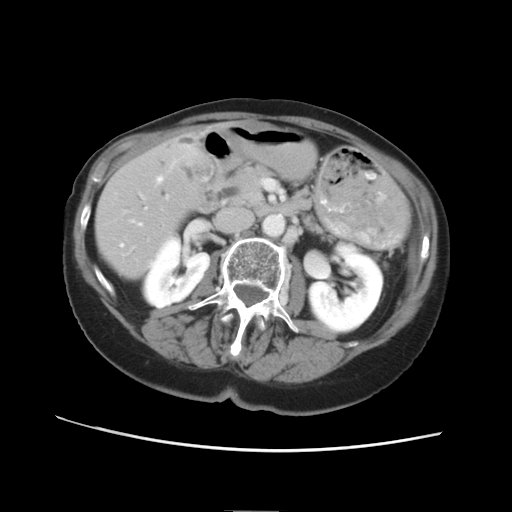

Image size 512x512. Computed tomography.
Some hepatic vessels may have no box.
Findings:
• liver tumor: region(179, 144, 208, 175)